Image size 240x240
FLAIR magnetic resonance.
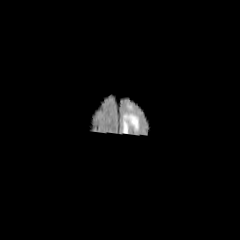
T1-weighted MRI.
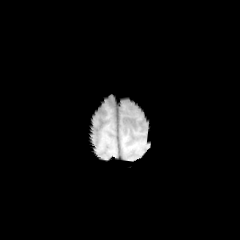
Post-contrast T1-weighted MR image.
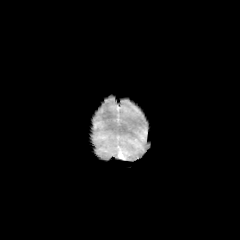
T2-weighted MR.
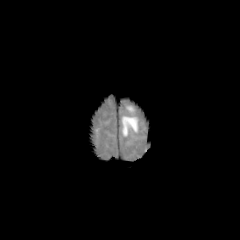
edema:
  - <bbox>122, 116, 138, 136</bbox>
  - <bbox>125, 105, 134, 113</bbox>